Slice index 360 | 512x512 px | Computed tomography
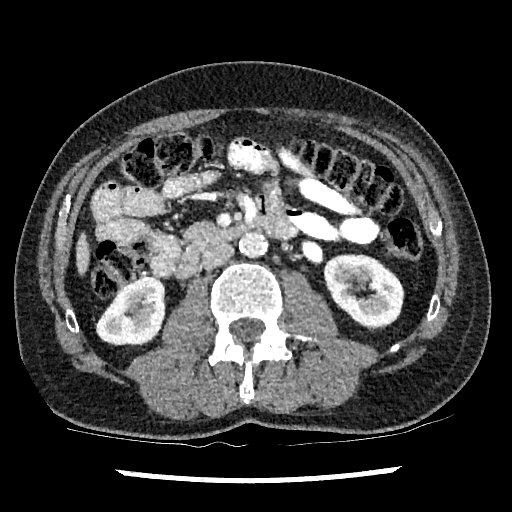
* kidney: bbox(98, 277, 163, 343); bbox(325, 256, 402, 325)
* liver: bbox(76, 233, 88, 274)